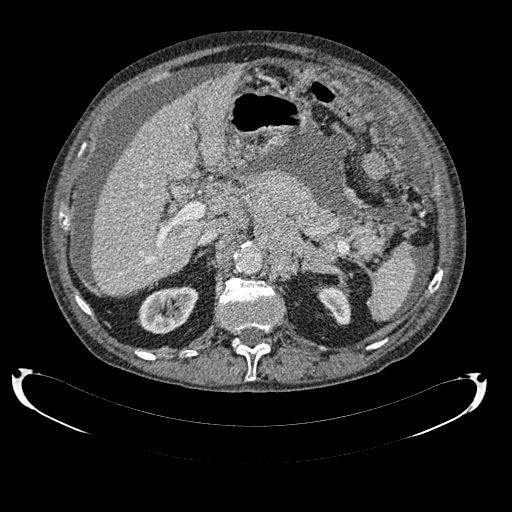
Abdomen. Image size 512x512. CT image.

Kidney: (left=319, top=287, right=350, bottom=324), (left=139, top=287, right=197, bottom=332).
Liver: (left=92, top=70, right=242, bottom=295).